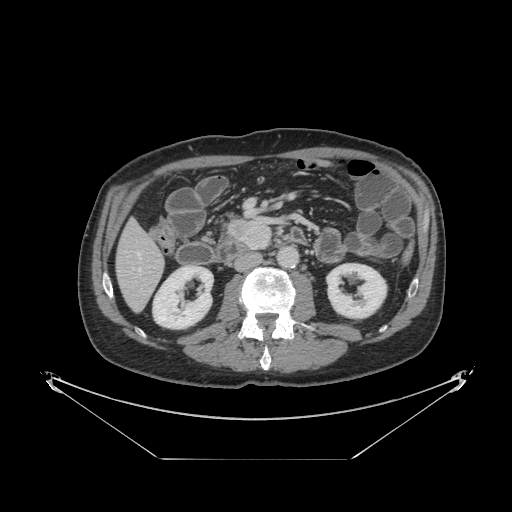 Computed tomography
Findings:
- pancreatic tumor: bbox(228, 219, 271, 249)
- pancreas: bbox(213, 212, 243, 238)